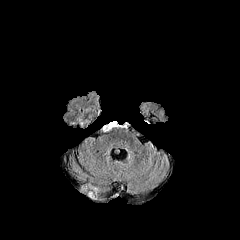
FLAIR MRI.
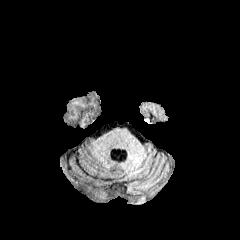
T1-weighted magnetic resonance.
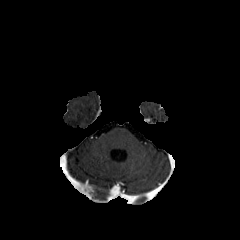
Post-contrast T1-weighted magnetic resonance of the same slice.
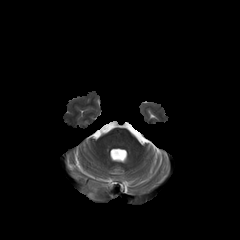
T2-weighted MR image.
Head
<segmentation>
  <non-enhancing_tumor_core>89 187 106 200</non-enhancing_tumor_core>
  <enhancing_tumor>80 184 93 199</enhancing_tumor>
</segmentation>